FLAIR magnetic resonance.
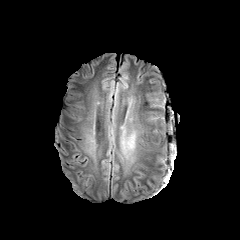
T1-weighted magnetic resonance.
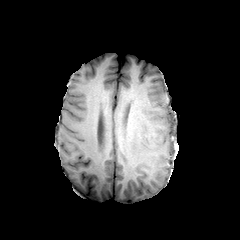
Post-contrast T1-weighted MRI.
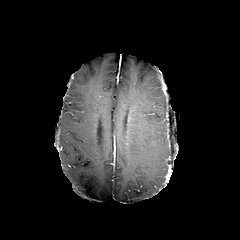
T2-weighted MR image.
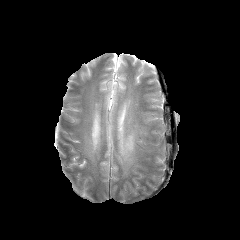
240x240. Brain.
Edema = bbox(121, 134, 135, 155).